Image size 240x240 | Head
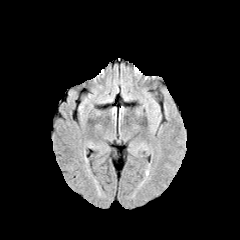
FLAIR magnetic resonance.
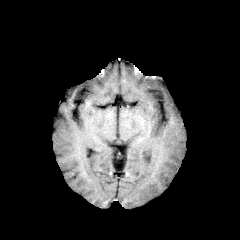
Same slice, T1-weighted MRI.
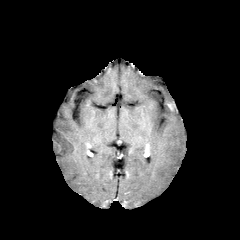
Post-contrast T1-weighted MR image.
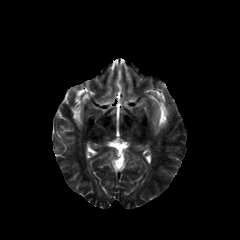
T2-weighted magnetic resonance.
Edema: (164, 103, 171, 115), (151, 110, 161, 126).